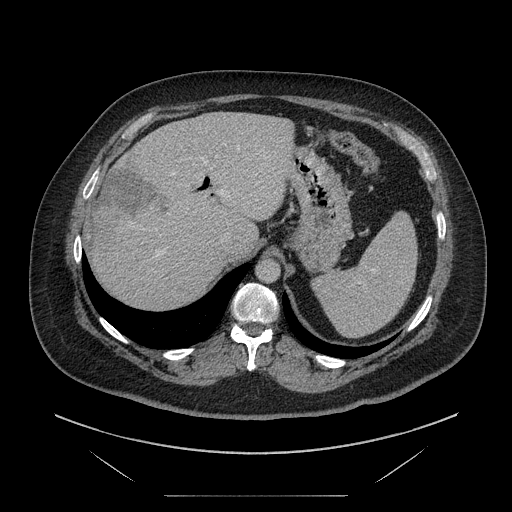

CT slice; Image size 512x512
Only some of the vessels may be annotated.
liver tumor: bbox=[99, 167, 167, 213] | hepatic vessel: bbox=[218, 191, 219, 192]; bbox=[187, 171, 189, 174]; bbox=[223, 190, 229, 197]; bbox=[194, 173, 202, 176]